Slice index 82 | Head
FLAIR MR.
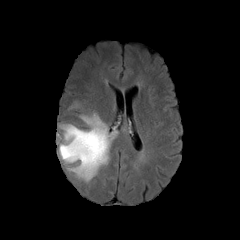
T1-weighted MR.
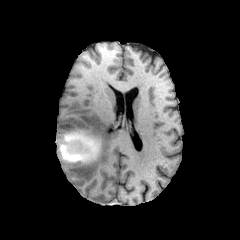
Post-contrast T1-weighted MRI.
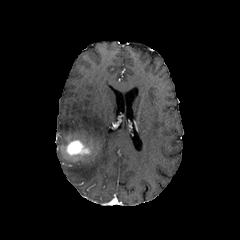
T2-weighted MR image.
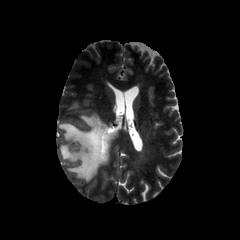
Non-enhancing tumor core: left=60, top=137, right=100, bottom=160.
Edema: left=68, top=101, right=80, bottom=110; left=61, top=114, right=117, bottom=181.
Enhancing tumor: left=66, top=140, right=87, bottom=154.